Computed tomography | Abdomen | Slice 26 of 47

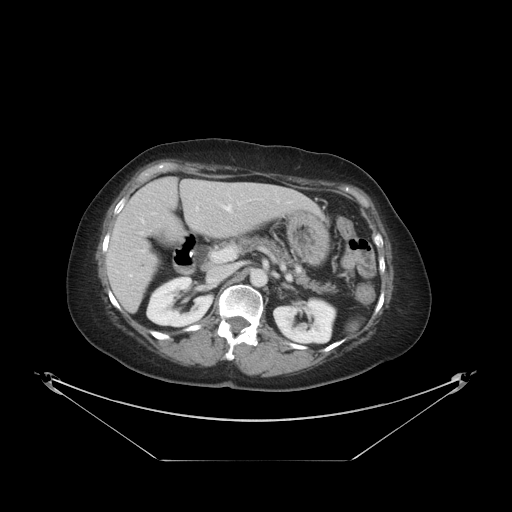

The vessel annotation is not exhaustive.
hepatic vessel: bbox=[141, 232, 142, 233]; bbox=[153, 213, 154, 214]; bbox=[130, 275, 131, 276]; bbox=[211, 247, 236, 262]; bbox=[224, 205, 231, 210]; bbox=[180, 227, 185, 233]; bbox=[142, 250, 144, 251]